FLAIR magnetic resonance.
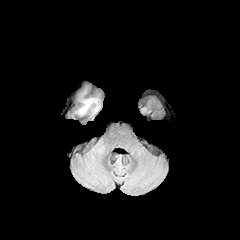
T1-weighted MRI.
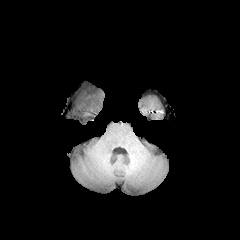
Post-contrast T1-weighted magnetic resonance.
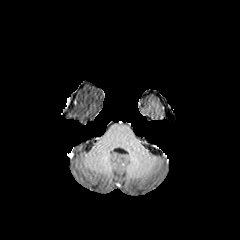
T2-weighted magnetic resonance.
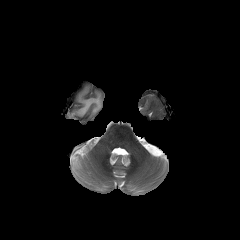
Head
<segmentation>
  <edema>left=78, top=98, right=99, bottom=115</edema>
</segmentation>